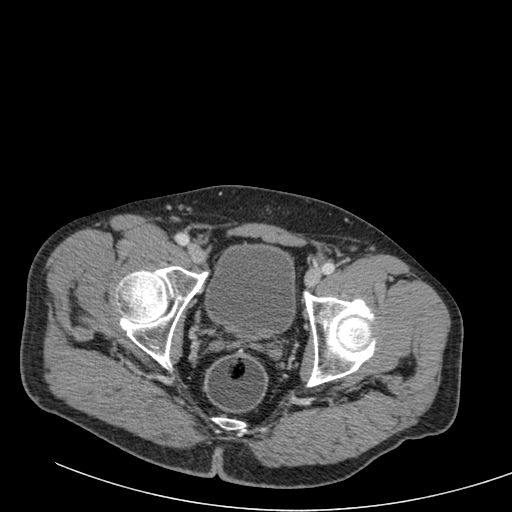

Pelvis. Computed tomography.

<segmentation>
  <urinary_bladder>rect(205, 243, 295, 341)</urinary_bladder>
</segmentation>